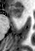 MR image

The anterior hippocampus is located at [8,6,22,17].